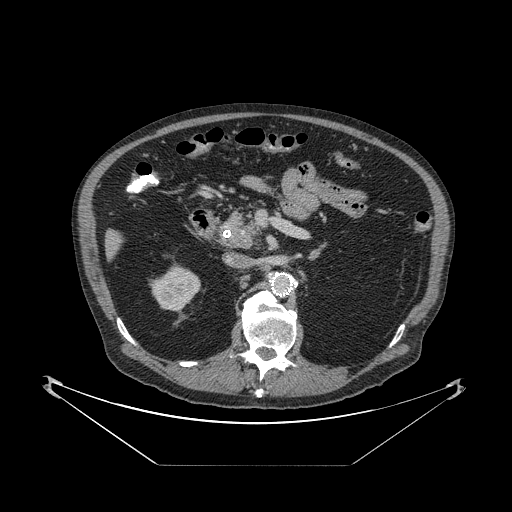 CT slice.
<segmentation>
  <pancreas>(x1=223, y1=211, x2=258, y2=249)</pancreas>
  <pancreatic_tumor>(x1=231, y1=217, x2=243, y2=236)</pancreatic_tumor>
</segmentation>